CT 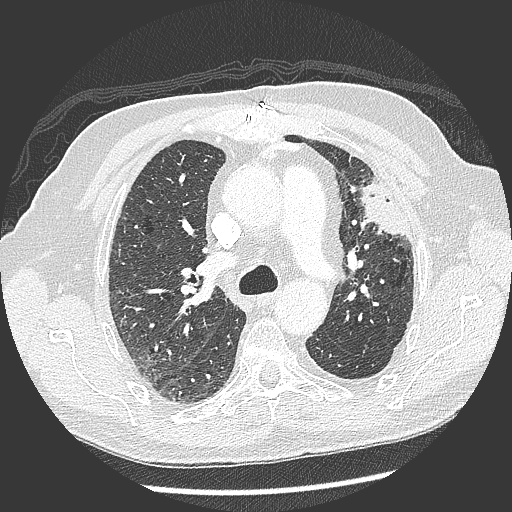 The lung tumor is at <box>360,176,408,235</box>.